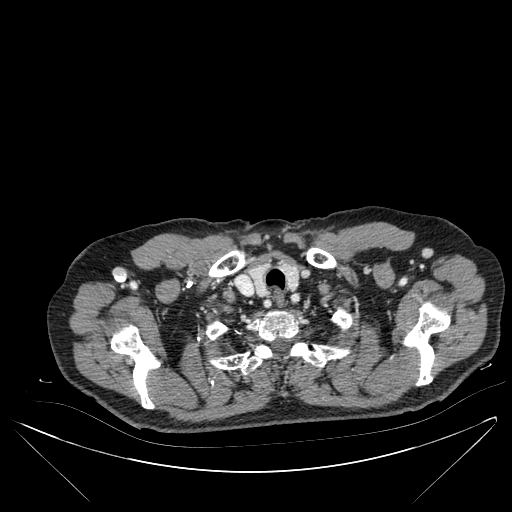 CT slice

7 bone regions appear at <box>332,307,352,329</box>, <box>111,326,159,408</box>, <box>210,312,349,374</box>, <box>403,303,449,385</box>, <box>209,250,245,277</box>, <box>206,319,227,339</box>, <box>306,248,335,268</box>.